FLAIR MR image.
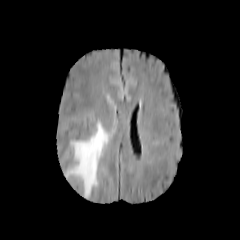
T1-weighted MRI.
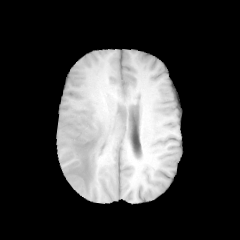
Post-contrast T1-weighted MR image.
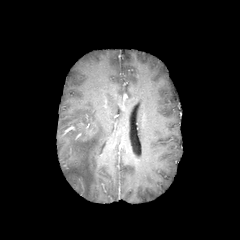
T2-weighted MRI.
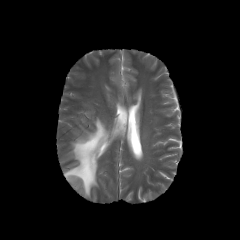
Head
The edema is located at 65,118,110,197.